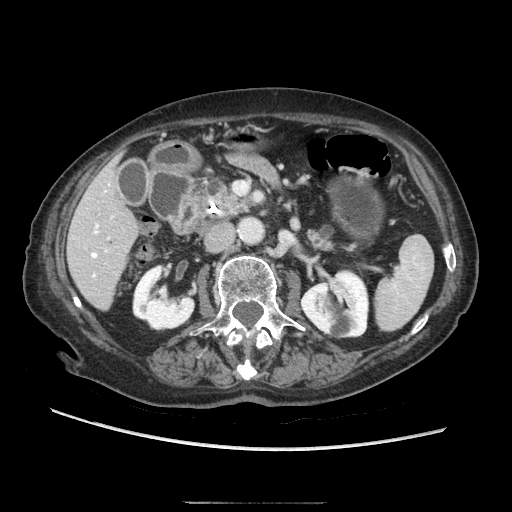

Abdomen; CT scan slice

2 pancreas regions are located at <box>308,230,330,250</box>, <box>203,178,248,215</box>.